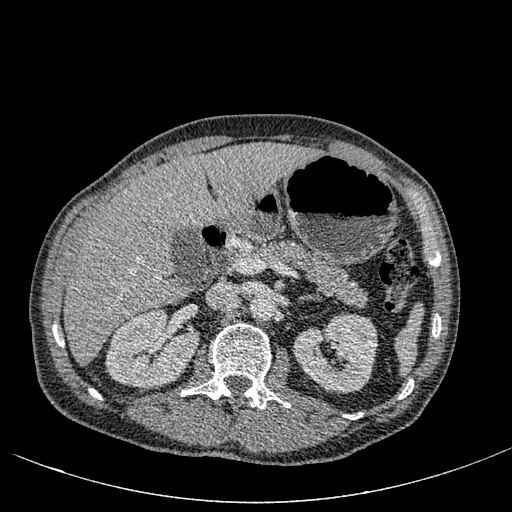 CT scan slice.

Kidney: (106,309,198,387), (293,314,377,392).
Liver: (64,143,324,365).